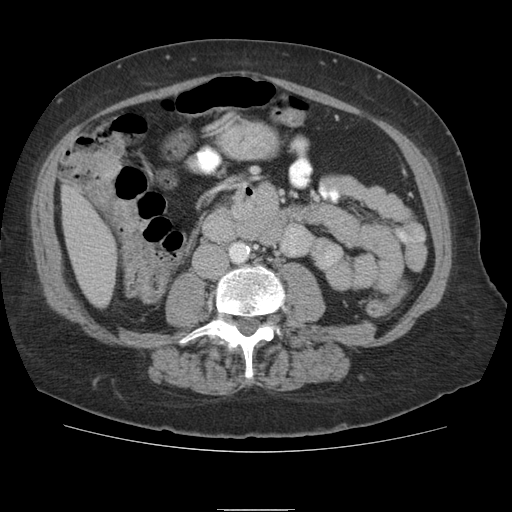

Image size 512x512, CT
• colon tumor: box(71, 151, 121, 184)